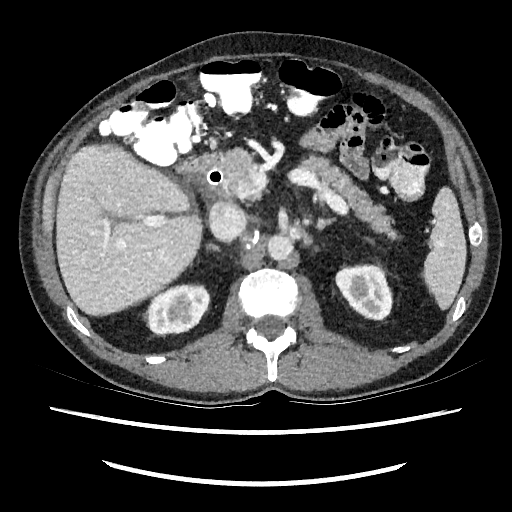

CT slice; 512x512
2 kidney regions appear at 149,286,208,333; 336,266,391,318. The liver is at 56,146,202,314.